CT image; Slice 573/630
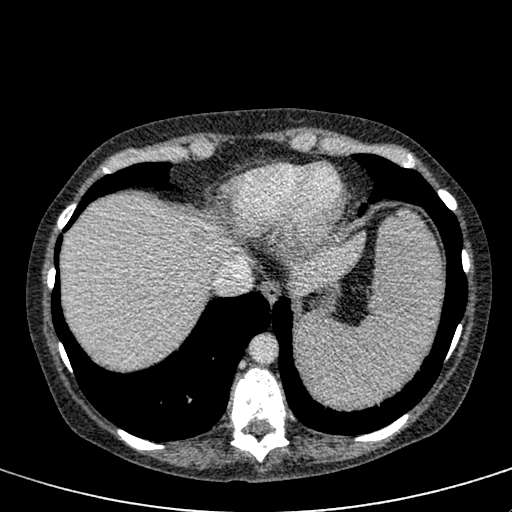

The liver lesion is bounded by bbox=[185, 228, 217, 248]. 2 liver regions are located at bbox=[61, 196, 235, 369]; bbox=[286, 232, 364, 292].